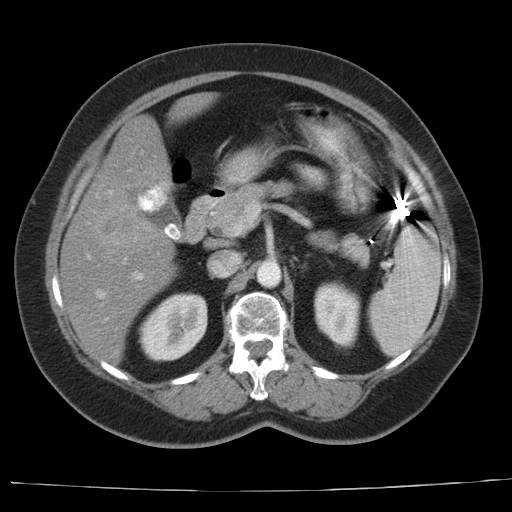
Abdomen; Computed tomography

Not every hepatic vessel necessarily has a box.
3 hepatic vessel regions are bounded by left=108, top=191, right=111, bottom=192; left=134, top=273, right=141, bottom=279; left=97, top=290, right=103, bottom=297. The liver tumor appears at left=91, top=197, right=156, bottom=244.